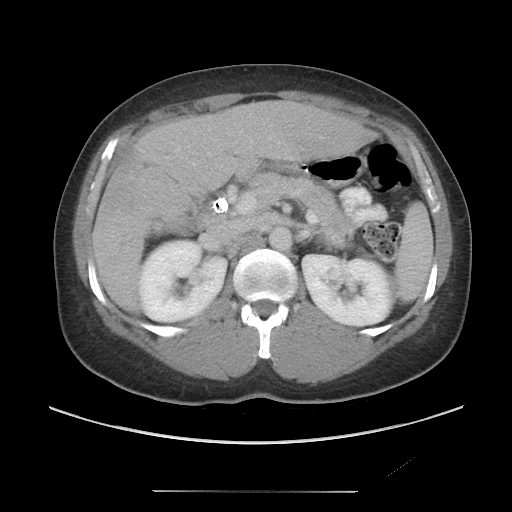 CT image.

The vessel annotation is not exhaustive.
The liver tumor lies within x1=99 y1=154 x2=139 y2=225. 3 hepatic vessel regions appear at x1=207 y1=152 x2=211 y2=155, x1=251 y1=140 x2=252 y2=142, x1=174 y1=146 x2=180 y2=151.